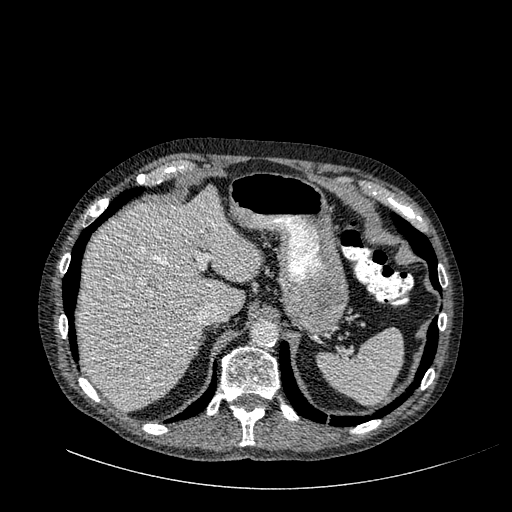

CT slice
liver:
  - [78, 185, 259, 409]